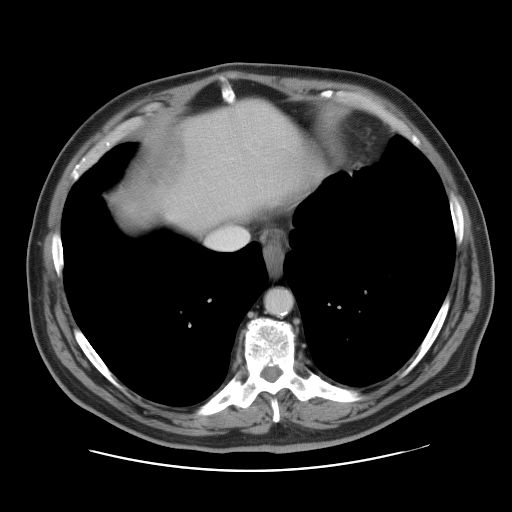
CT scan slice. Abdomen. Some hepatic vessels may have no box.
<segmentation>
  <hepatic_vessel>bbox=[207, 227, 249, 249]</hepatic_vessel>
</segmentation>